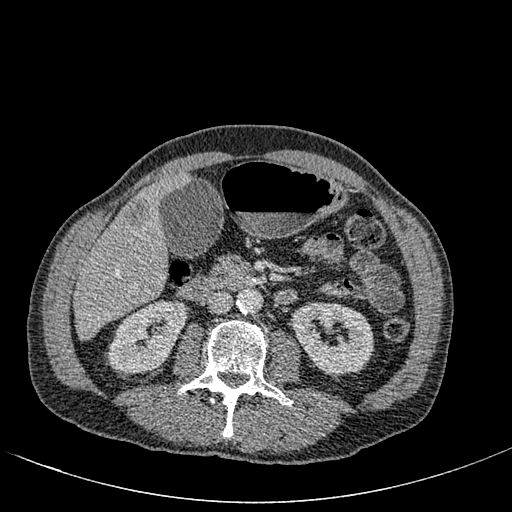
CT scan slice

Hepatic lesion = box=[123, 198, 150, 227].
Kidney = box=[108, 301, 186, 373]; box=[292, 299, 373, 374].
Liver = box=[74, 173, 190, 339].